Slice 55 of 155, Image size 240x240
FLAIR MR.
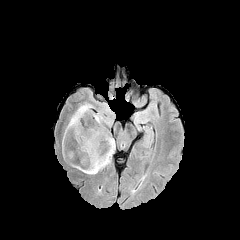
T1-weighted MR.
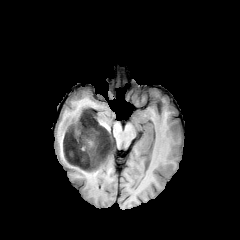
Post-contrast T1-weighted magnetic resonance.
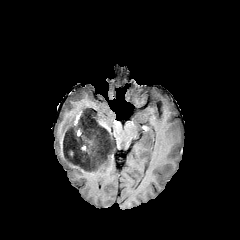
T2-weighted MRI.
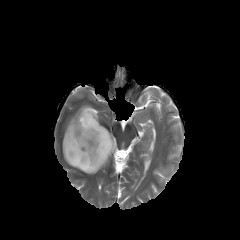
The non-enhancing tumor core appears at box=[63, 108, 113, 170]. 2 edema regions are bounded by box=[65, 103, 94, 132]; box=[68, 111, 115, 174].